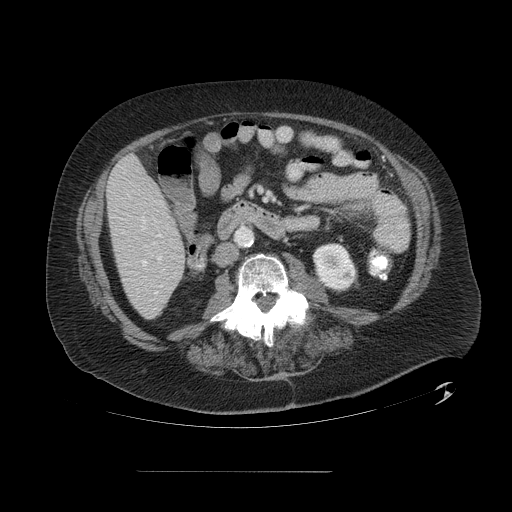
CT slice. 512x512 px.
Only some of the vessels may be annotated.
4 hepatic vessel regions are bounded by region(158, 256, 161, 260); region(157, 234, 161, 236); region(142, 260, 146, 265); region(142, 220, 145, 229).